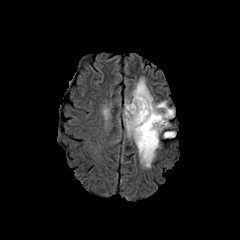
FLAIR magnetic resonance.
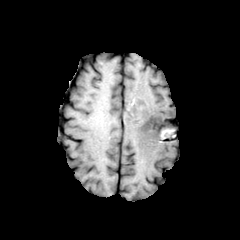
T1-weighted MR image.
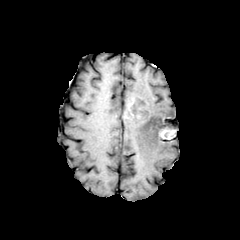
Post-contrast T1-weighted MR image.
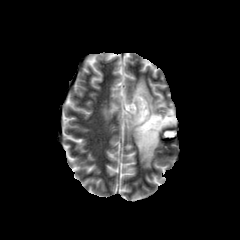
T2-weighted magnetic resonance of the same slice.
Brain
Edema: bounding box {"x1": 123, "y1": 78, "x2": 175, "y2": 167}.
Non-enhancing tumor core: bounding box {"x1": 136, "y1": 112, "x2": 170, "y2": 137}, {"x1": 123, "y1": 98, "x2": 134, "y2": 121}.